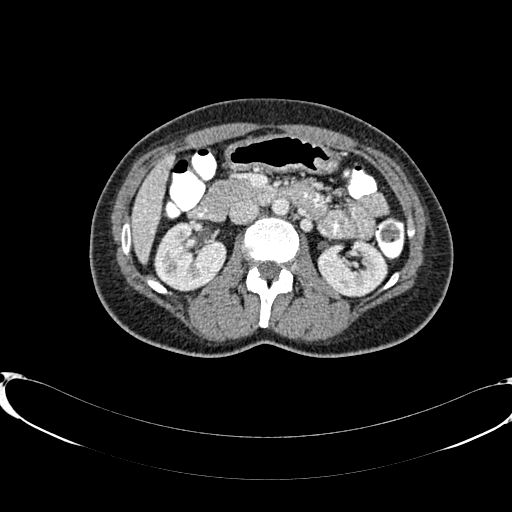

Computed tomography; 512x512 px
2 kidney regions appear at left=319, top=243, right=385, bottom=294; left=156, top=224, right=224, bottom=289. The liver is at left=131, top=154, right=173, bottom=262.